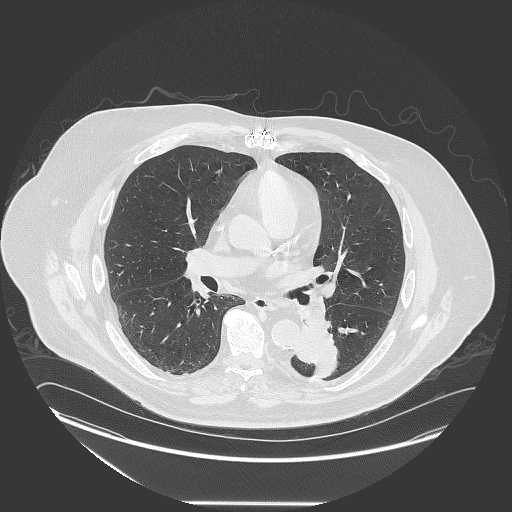 Computed tomography.
Lung tumor: bounding box box=[294, 304, 340, 379].